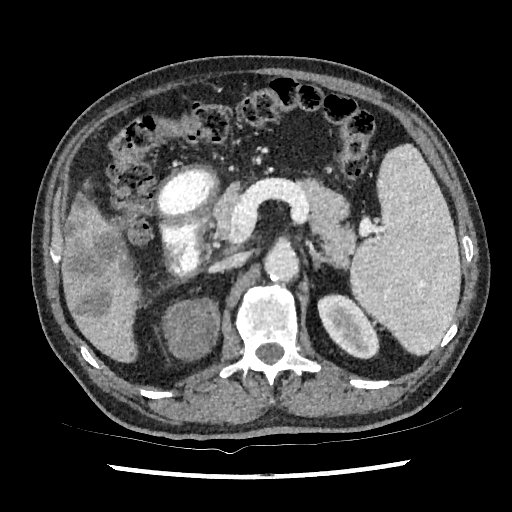
CT slice
Segmented structures:
• liver lesion: left=72, top=282, right=112, bottom=318; left=74, top=194, right=91, bottom=214; left=64, top=214, right=133, bottom=286
• kidney: left=318, top=295, right=378, bottom=358
• liver: left=63, top=240, right=137, bottom=360; left=70, top=206, right=112, bottom=241